FLAIR MR.
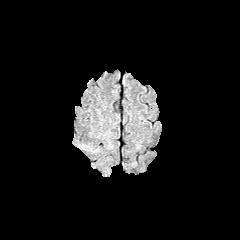
T1-weighted magnetic resonance.
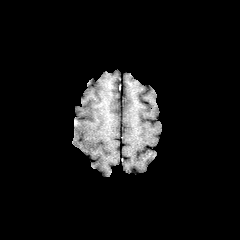
Post-contrast T1-weighted magnetic resonance.
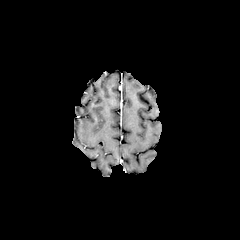
T2-weighted MR image.
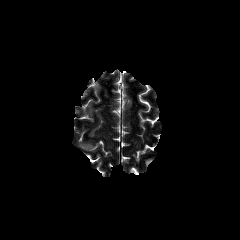
Head
The edema lies within box=[79, 143, 96, 151].